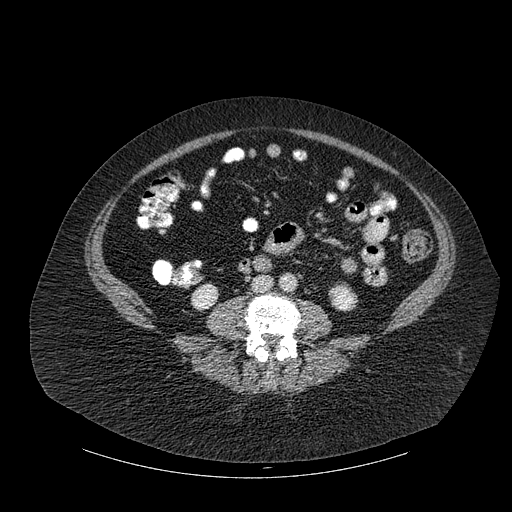

CT image. Abdomen. bone:
  - <bbox>245, 295, 300, 377</bbox>
kidney:
  - <bbox>330, 286, 355, 310</bbox>
  - <bbox>192, 284, 217, 309</bbox>